FLAIR MR.
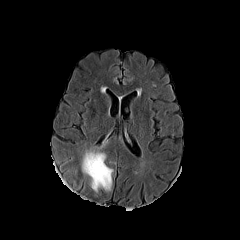
T1-weighted MR.
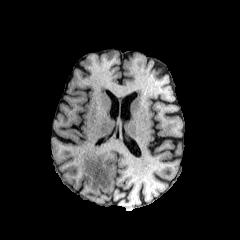
Post-contrast T1-weighted magnetic resonance.
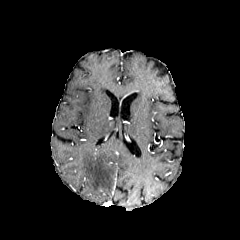
T2-weighted magnetic resonance.
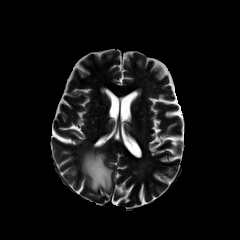
Image size 240x240; Brain
edema:
  - rect(81, 150, 112, 192)